Pelvis, CT image, Image size 512x512, Slice index 89

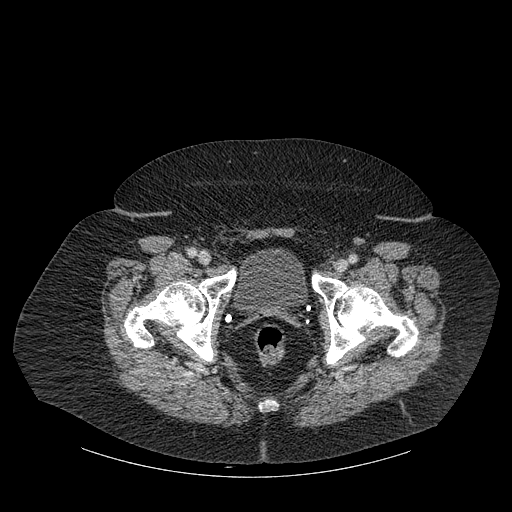
Urinary bladder at (233,248,308,321).
Bone at (124,270,236,369), (312,274,418,363), (259,400,276,408).